FLAIR MR.
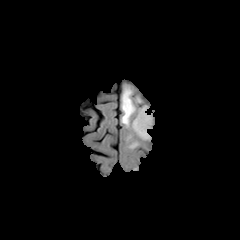
T1-weighted MR.
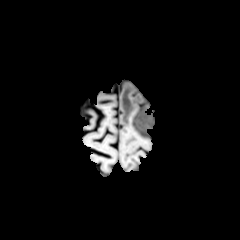
Post-contrast T1-weighted MR.
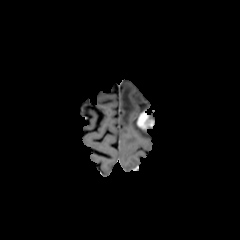
T2-weighted MRI.
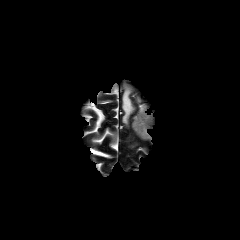
Enhancing tumor — (137, 111, 153, 130).
Edema — (121, 85, 135, 127), (132, 106, 149, 139).